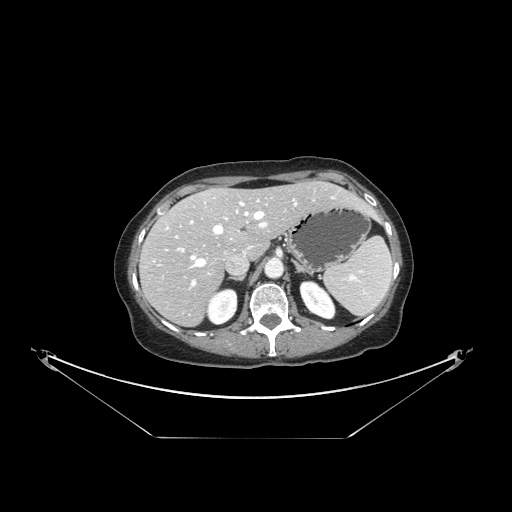
CT slice; Liver
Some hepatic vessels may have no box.
6 hepatic vessel regions appear at (left=180, top=249, right=183, bottom=251), (left=192, top=281, right=194, bottom=284), (left=245, top=213, right=247, bottom=214), (left=214, top=226, right=221, bottom=233), (left=260, top=223, right=265, bottom=226), (left=255, top=212, right=262, bottom=218).